Slice 73/164 | CT image

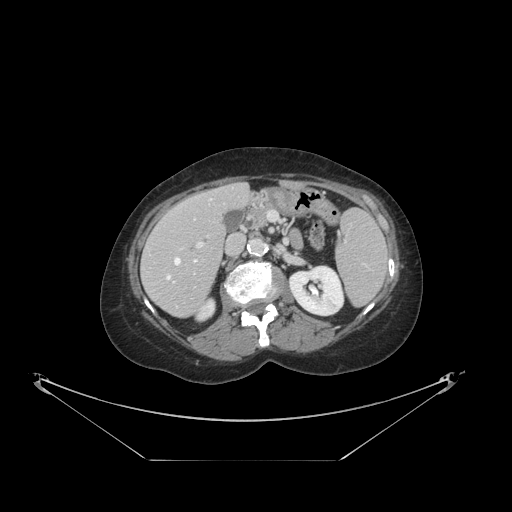
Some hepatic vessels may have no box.
Findings:
• hepatic vessel: 197, 243, 202, 247; 195, 260, 196, 261; 174, 257, 179, 264; 209, 198, 211, 199; 268, 212, 277, 219; 166, 276, 170, 279